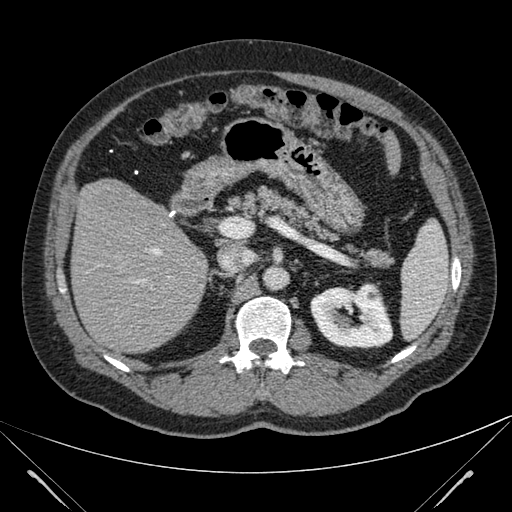 512x512 px; Abdomen; CT slice

2 liver regions appear at box(70, 179, 206, 361); box(382, 130, 396, 168). The kidney is at box(311, 285, 392, 346).